Computed tomography; Slice 394/896

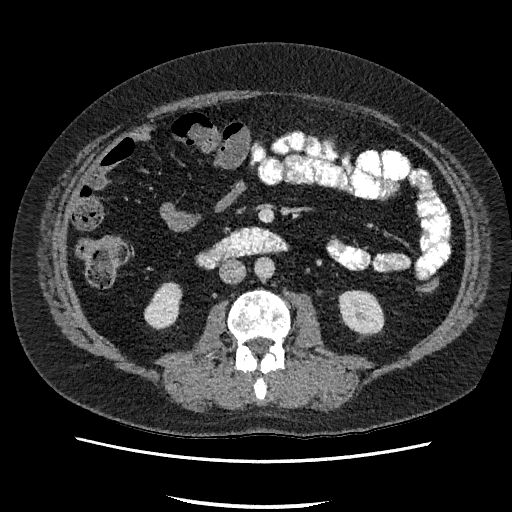
Segmented structures:
• kidney: 340 291 382 332, 145 284 179 326